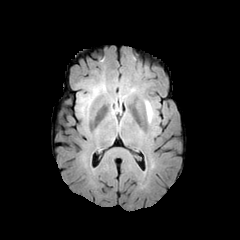
FLAIR MR.
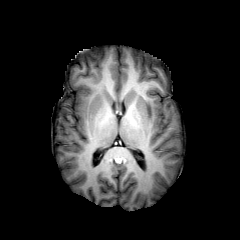
T1-weighted MR image.
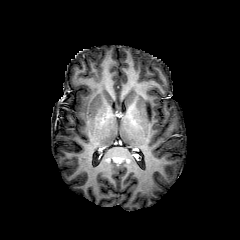
Post-contrast T1-weighted magnetic resonance.
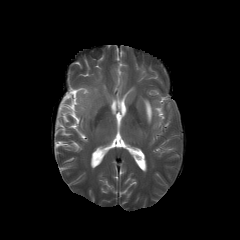
T2-weighted MR.
edema:
  - bbox(145, 101, 153, 123)